240x240; Brain; Slice 126 of 155
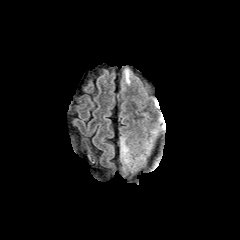
FLAIR MRI.
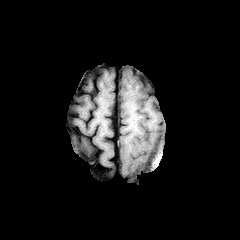
T1-weighted MRI of the same slice.
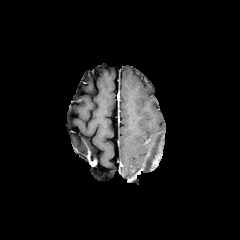
Same slice, post-contrast T1-weighted MR.
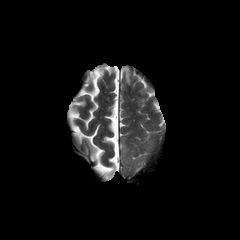
T2-weighted MRI.
Edema: bounding box x1=123 y1=70 x2=131 y2=82.